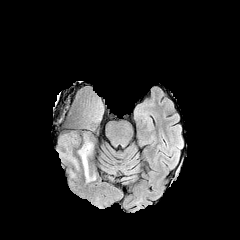
FLAIR MRI.
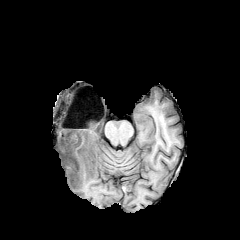
T1-weighted MRI.
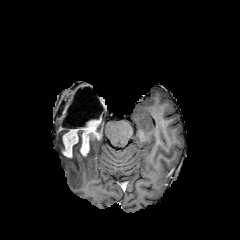
Post-contrast T1-weighted MR.
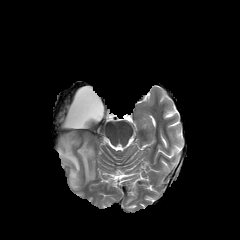
Same slice, T2-weighted MR.
Brain
3 enhancing tumor regions are located at bbox(83, 119, 100, 130); bbox(80, 136, 89, 156); bbox(63, 132, 77, 157). 2 non-enhancing tumor core regions appear at bbox(82, 96, 103, 123); bbox(64, 126, 97, 160). The edema lies within bbox(69, 142, 95, 185).